Computed tomography
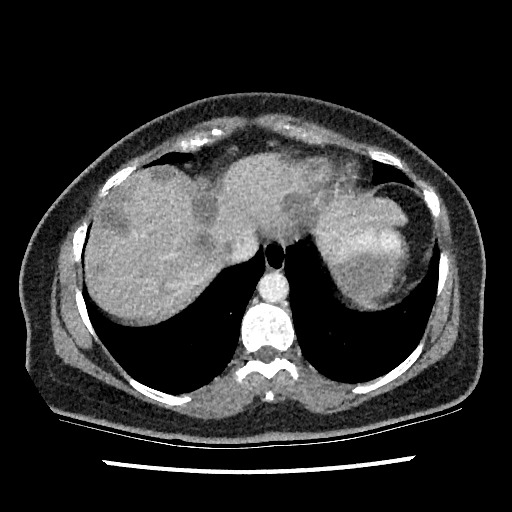 liver: (99, 197, 110, 211), (85, 155, 309, 320), (308, 199, 405, 243) | focal liver lesion: (195, 232, 230, 258), (99, 190, 132, 234), (283, 192, 311, 220), (152, 168, 174, 183), (187, 180, 217, 226)